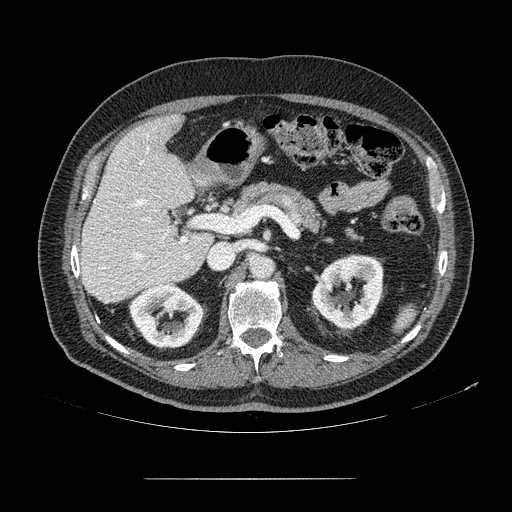 CT.

The pancreas lies within (x1=232, y1=181, x2=332, y2=242).